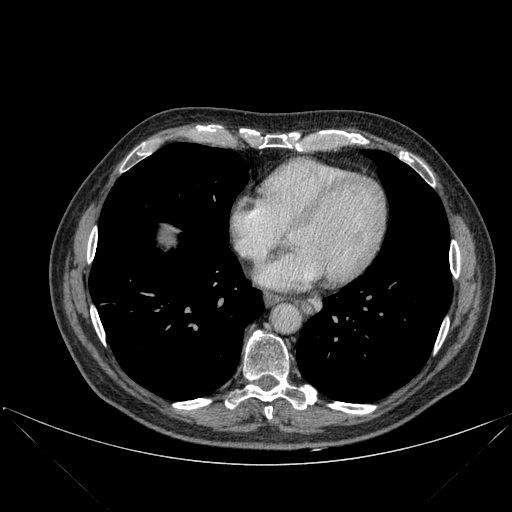 CT slice; 512x512
<segmentation>
  <lung>box=[89, 143, 262, 400]; box=[297, 150, 452, 402]</lung>
  <bone>box=[328, 402, 375, 414]; box=[265, 406, 272, 418]; box=[449, 240, 459, 277]; box=[173, 398, 210, 409]; box=[240, 129, 259, 135]; box=[128, 144, 150, 157]; box=[434, 319, 449, 352]; box=[260, 133, 299, 147]; box=[90, 307, 105, 344]; box=[225, 330, 316, 409]; box=[87, 226, 97, 262]; box=[319, 130, 366, 142]</bone>
</segmentation>